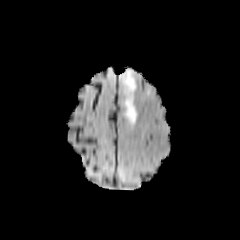
FLAIR MR.
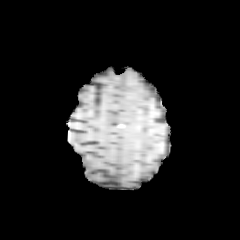
T1-weighted MR.
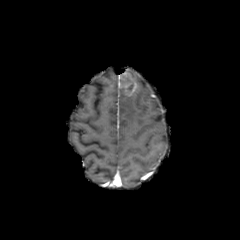
Post-contrast T1-weighted MRI.
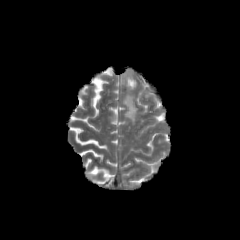
T2-weighted MR image.
The enhancing tumor is located at [119, 69, 137, 95]. The edema is located at [124, 95, 138, 123].